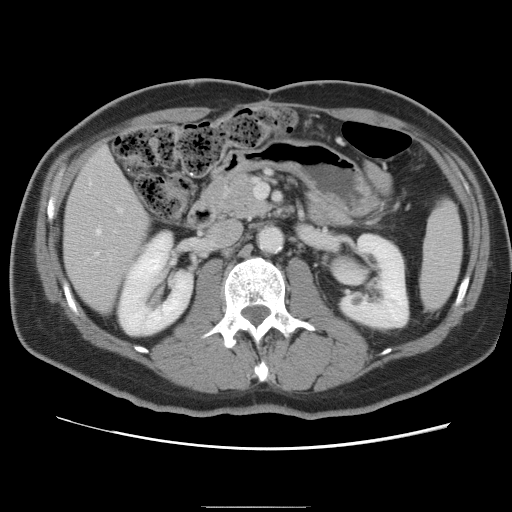

CT scan slice

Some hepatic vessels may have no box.
hepatic_vessel:
  - (94, 251, 98, 254)
  - (96, 228, 100, 233)
  - (117, 206, 121, 211)